FLAIR MR image.
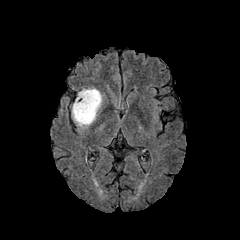
T1-weighted MR image.
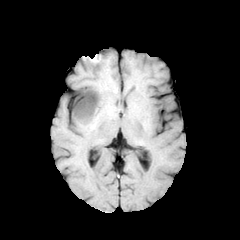
Post-contrast T1-weighted MRI.
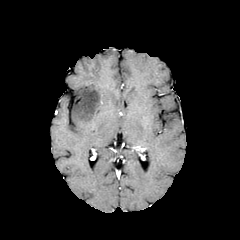
T2-weighted MR.
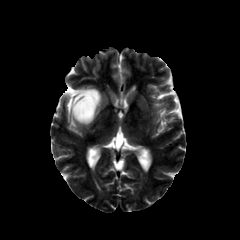
The edema is at [70, 87, 102, 126].